Computed tomography. Thorax. 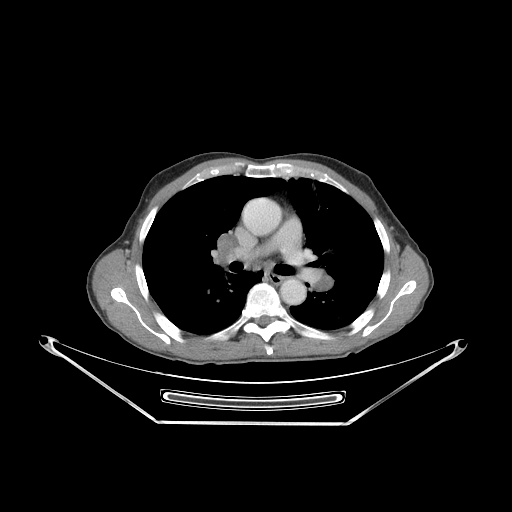 Bone: bounding box (left=111, top=288, right=182, bottom=343), (left=228, top=283, right=293, bottom=343), (left=140, top=208, right=156, bottom=240), (left=136, top=265, right=147, bottom=299), (left=345, top=310, right=372, bottom=335), (left=212, top=331, right=225, bottom=339), (left=363, top=280, right=415, bottom=336), (left=375, top=219, right=389, bottom=251), (left=378, top=272, right=389, bottom=300), (left=304, top=326, right=331, bottom=339), (left=246, top=164, right=274, bottom=177).
Lung: bounding box (left=142, top=175, right=383, bottom=334).